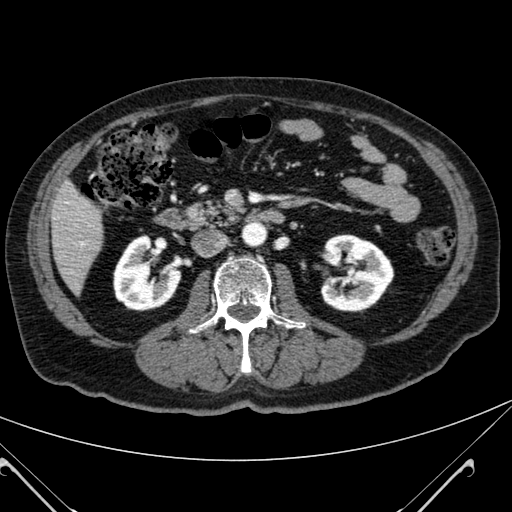

CT, Abdomen, 512x512 px

The liver is located at 51,182,100,292. 2 kidney regions appear at 114,237,179,309; 320,235,392,309.